FLAIR MR image.
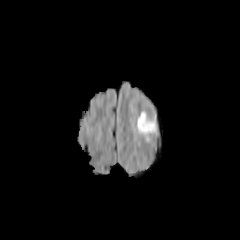
T1-weighted MR image.
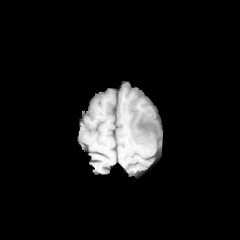
Post-contrast T1-weighted magnetic resonance.
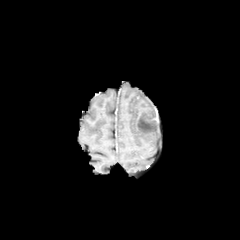
T2-weighted MR image.
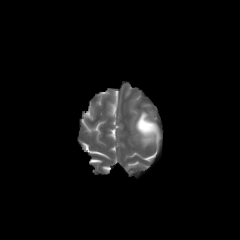
Brain
Edema: bbox=[137, 111, 160, 145].